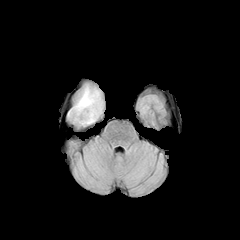
FLAIR MR.
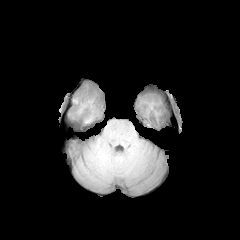
T1-weighted MR.
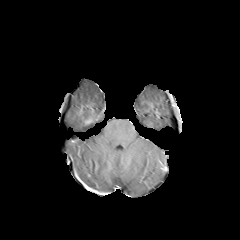
Post-contrast T1-weighted magnetic resonance of the same slice.
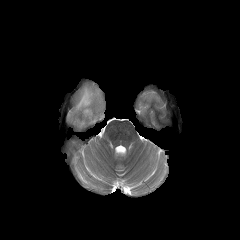
Same slice, T2-weighted MR image.
Non-enhancing tumor core at (79, 105, 95, 122).
Edema at (67, 84, 103, 126).